Slice index 130. CT slice.

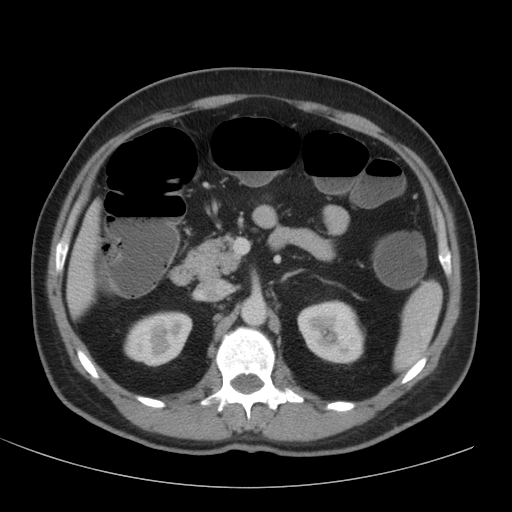 liver:
  - (67, 202, 97, 313)
kidney:
  - (125, 312, 191, 365)
  - (298, 301, 363, 362)